CT, 512x512 px 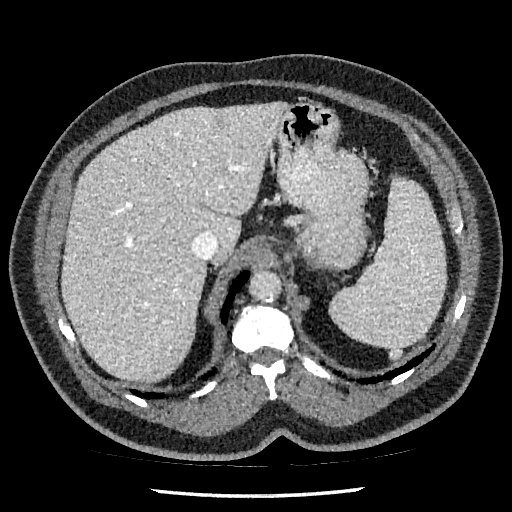 Findings:
* focal liver lesion: {"x1": 218, "y1": 117, "x2": 225, "y2": 127}
* liver: {"x1": 61, "y1": 102, "x2": 285, "y2": 381}